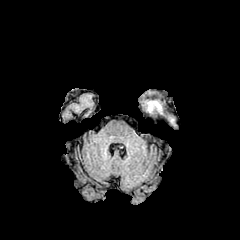
FLAIR MR.
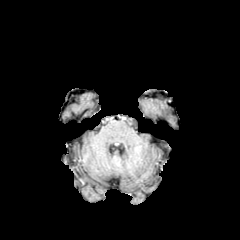
T1-weighted MR image.
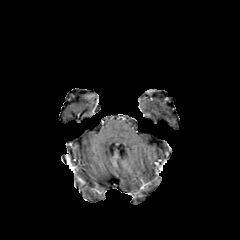
Post-contrast T1-weighted MR.
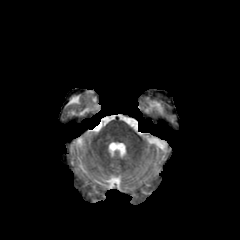
T2-weighted MR.
Head
- edema: x1=147, y1=101, x2=162, y2=113